CT image; Slice 76/141; Image width 387 mm; Liver 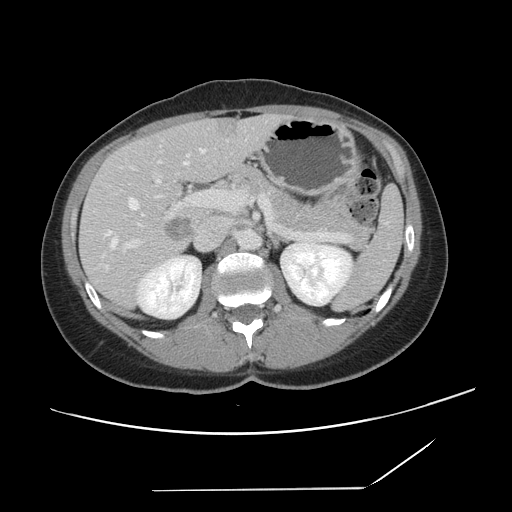

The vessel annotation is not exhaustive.
Hepatic vessel — left=103, top=264, right=107, bottom=269; left=158, top=161, right=160, bottom=162; left=123, top=248, right=125, bottom=251; left=156, top=176, right=161, bottom=182; left=129, top=198, right=138, bottom=209; left=104, top=230, right=112, bottom=235; left=200, top=149, right=204, bottom=152; left=130, top=167, right=133, bottom=168; left=125, top=240, right=138, bottom=247; left=157, top=196, right=160, bottom=197; left=111, top=237, right=117, bottom=247; left=184, top=161, right=187, bottom=164; left=187, top=154, right=189, bottom=156.
Liver tumor — left=166, top=218, right=194, bottom=241.